Image size 512x512; CT; Slice 118 of 141; Abdomen 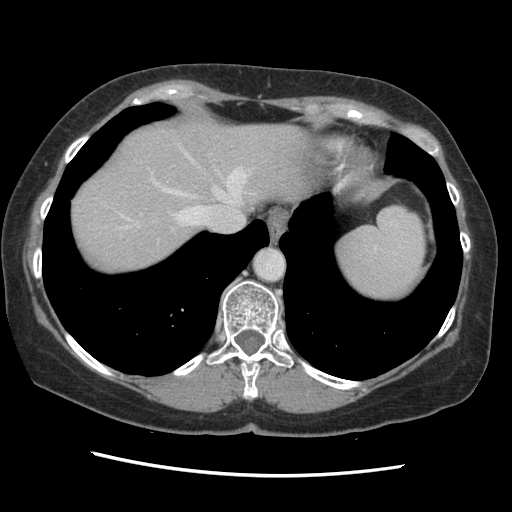

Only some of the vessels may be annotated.
Hepatic vessel at [120,214,130,220], [213,188,225,198], [170,206,206,224], [226,168,247,203], [135,223,138,226], [180,147,194,163].